CT scan slice | 512x512 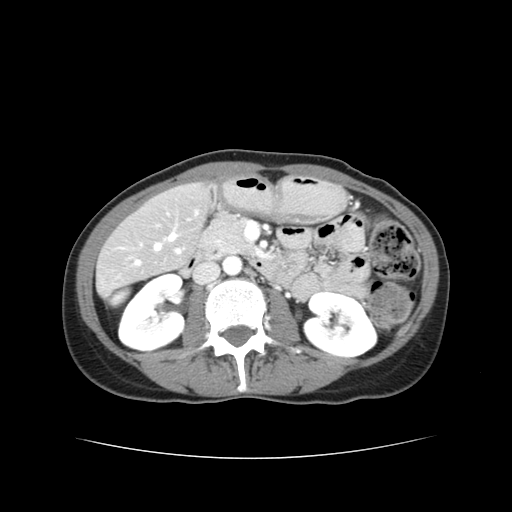

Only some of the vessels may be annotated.
Findings:
• hepatic vessel: (x1=177, y1=250, x2=179, y2=252), (x1=136, y1=261, x2=139, y2=264), (x1=156, y1=244, x2=160, y2=249), (x1=169, y1=234, x2=175, y2=239)